CT slice; Liver; Image width 373 mm

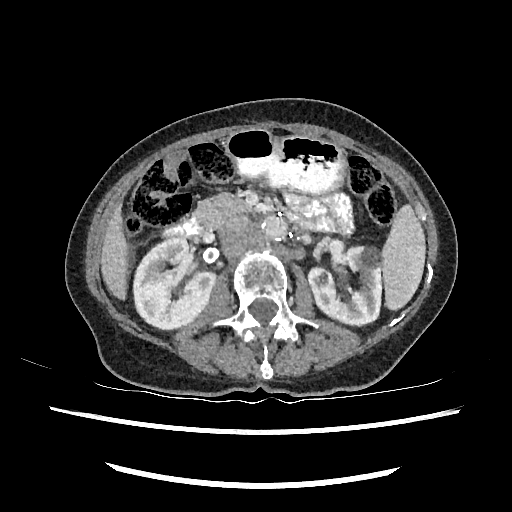

* kidney: region(134, 239, 214, 328); region(309, 248, 381, 324)
* liver: region(101, 204, 127, 296)